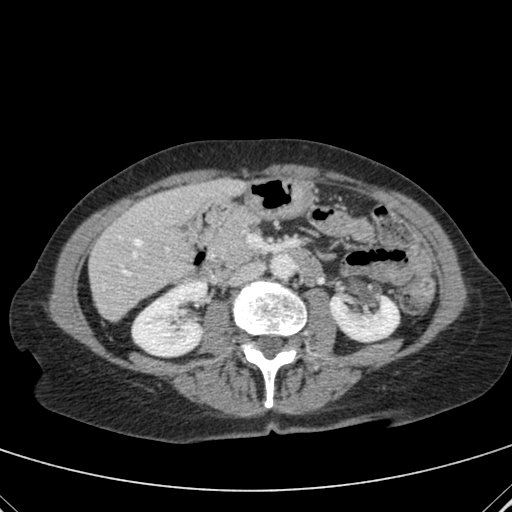

CT. 512x512 px.
Liver = 90 178 244 319.
Kidney = 133 282 205 355, 330 297 398 341.